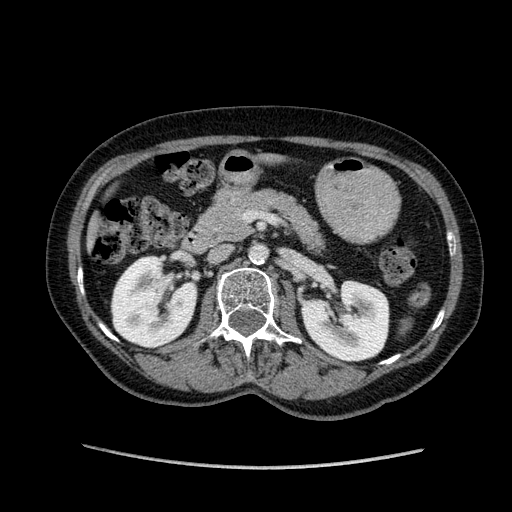

CT

2 kidney regions are located at <box>112,257,195,346</box>, <box>303,275,388,360</box>. The liver is bounded by <box>88,214,100,243</box>.